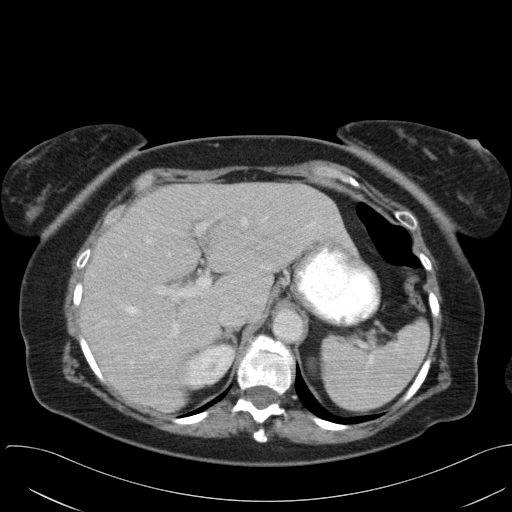
Abdomen; Computed tomography
spleen:
  - x1=322, y1=321, x2=428, y2=410